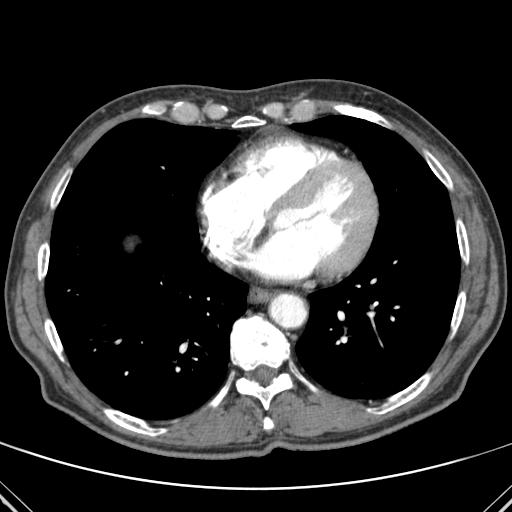

512x512 | CT
<segmentation partial="true">
  <lung>x1=291, y1=116, x2=459, y2=398; x1=45, y1=119, x2=248, y2=419</lung>
  <bone shown="15" total="16">x1=291, y1=369, x2=317, y2=391; x1=425, y1=152, x2=452, y2=188; x1=376, y1=374, x2=430, y2=414; x1=37, y1=243, x2=49, y2=279; x1=104, y1=409, x2=166, y2=436; x1=236, y1=373, x2=292, y2=409; x1=334, y1=105, x2=384, y2=122; x1=456, y1=219, x2=469, y2=263; x1=209, y1=385, x2=228, y2=409; x1=44, y1=319, x2=62, y2=360; x1=232, y1=116, x2=264, y2=127; x1=51, y1=171, x2=68, y2=208; x1=451, y1=291, x2=465, y2=333; x1=142, y1=106, x2=160, y2=114; x1=230, y1=316, x2=289, y2=370</bone>
</segmentation>